Abdomen; Slice index 411; CT slice; Field of view 388x388 mm
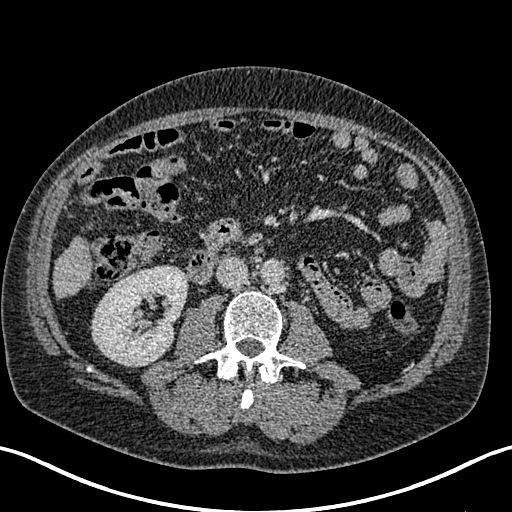

* kidney: 92:266:187:365
* liver: 53:237:90:298